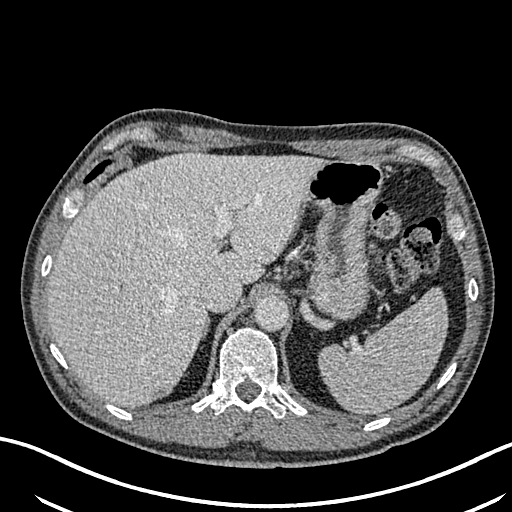
Abdomen; 512x512; CT
Findings:
- liver: <bbox>48, 154, 327, 407</bbox>
- liver lesion: <bbox>134, 180, 145, 191</bbox>, <bbox>151, 386, 172, 400</bbox>, <bbox>116, 279, 126, 294</bbox>